Abdomen | Slice 31/99 | 512x512 px | CT image 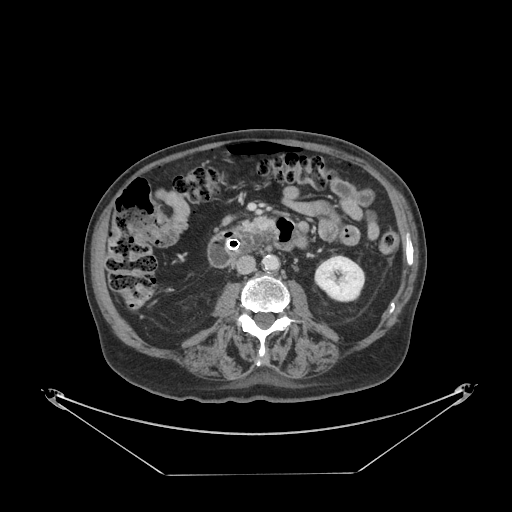
pancreas: region(247, 218, 270, 229)